Computed tomography; Liver
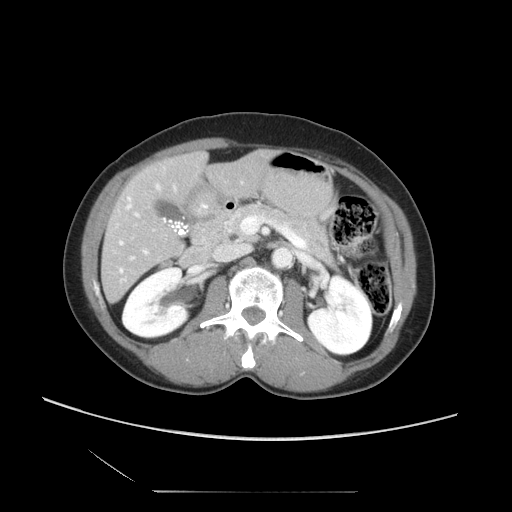 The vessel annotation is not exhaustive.
Hepatic vessel at (left=134, top=212, right=138, bottom=215), (left=173, top=185, right=175, bottom=189), (left=129, top=256, right=133, bottom=259), (left=119, top=241, right=122, bottom=243), (left=143, top=249, right=147, bottom=253), (left=119, top=268, right=122, bottom=271), (left=120, top=278, right=126, bottom=281), (left=126, top=197, right=131, bottom=208), (left=155, top=184, right=159, bottom=189), (left=162, top=166, right=164, bottom=171).